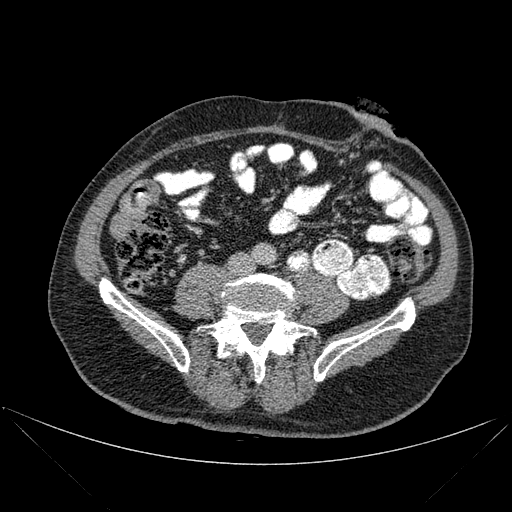
CT slice

bone: region(198, 274, 316, 382); region(99, 278, 189, 372); region(314, 298, 415, 381)